CT; Liver; 512x512; Slice 114 of 164 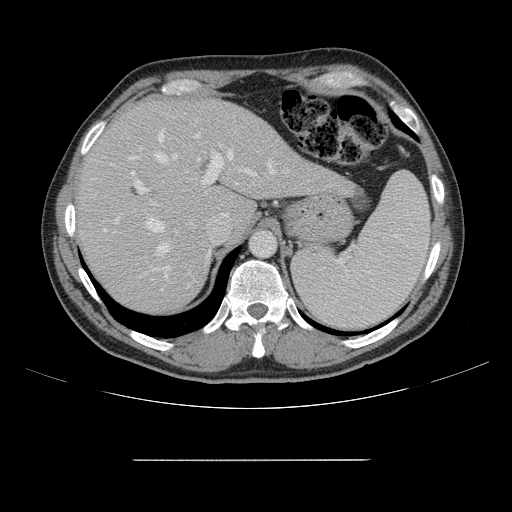 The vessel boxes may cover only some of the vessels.
The top 15 hepatic vessel regions (of 20) are bounded by region(284, 170, 288, 172); region(158, 128, 163, 141); region(195, 133, 199, 137); region(159, 244, 168, 252); region(135, 181, 147, 193); region(147, 219, 163, 231); region(156, 153, 167, 162); region(151, 266, 170, 277); region(268, 159, 274, 173); region(115, 217, 118, 224); region(243, 168, 256, 175); region(228, 151, 232, 158); region(172, 154, 176, 159); region(203, 154, 222, 183); region(129, 156, 136, 159).